Field of view 240x240 mm. Head.
FLAIR MRI.
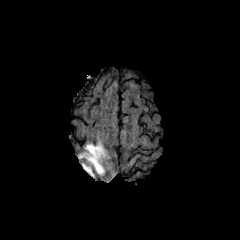
T1-weighted MR image.
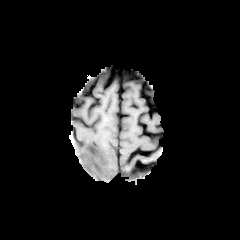
Post-contrast T1-weighted magnetic resonance.
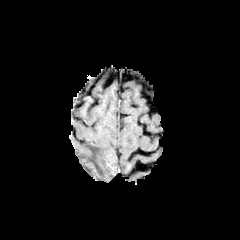
T2-weighted MRI.
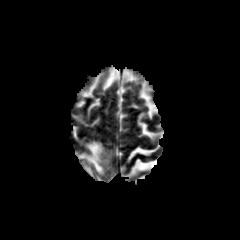
The edema is at x1=78, y1=141, x2=113, y2=176.